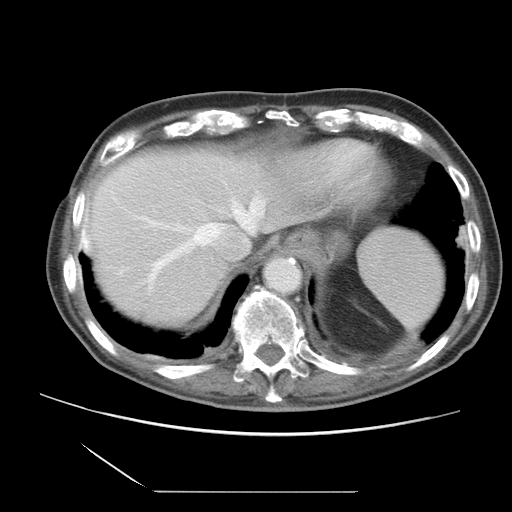 CT scan slice, Abdomen, 512x512 px

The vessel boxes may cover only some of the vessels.
Hepatic vessel — x1=211 y1=199 x2=265 y2=234, x1=129 y1=215 x2=233 y2=292, x1=120 y1=270 x2=124 y2=272, x1=239 y1=235 x2=248 y2=248.